Hippocampus; MRI slice 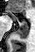
{"posterior_hippocampus": ["(13,21,27,39)"], "anterior_hippocampus": ["(24,19,26,20)", "(7,10,17,20)"]}